FLAIR MR.
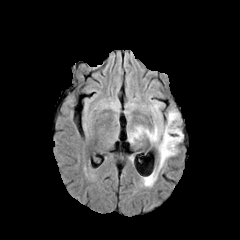
T1-weighted magnetic resonance.
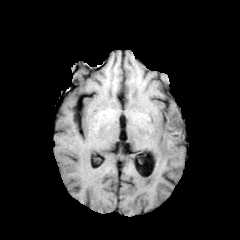
Post-contrast T1-weighted MR image.
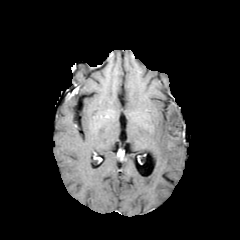
T2-weighted MR.
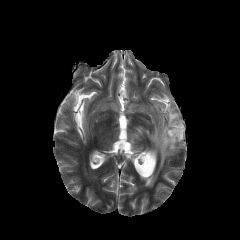
240x240 px | Head
edema:
  - <box>128,100,183,187</box>